Computed tomography.
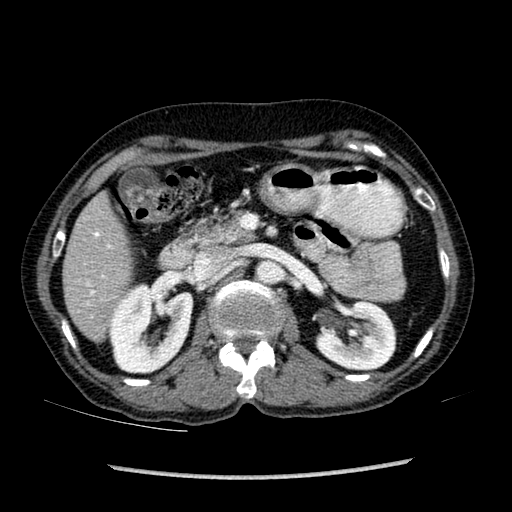
<segmentation>
  <liver><bbox>63, 208, 129, 332</bbox></liver>
  <kidney><bbox>110, 280, 192, 372</bbox>, <bbox>318, 302, 394, 368</bbox></kidney>
</segmentation>